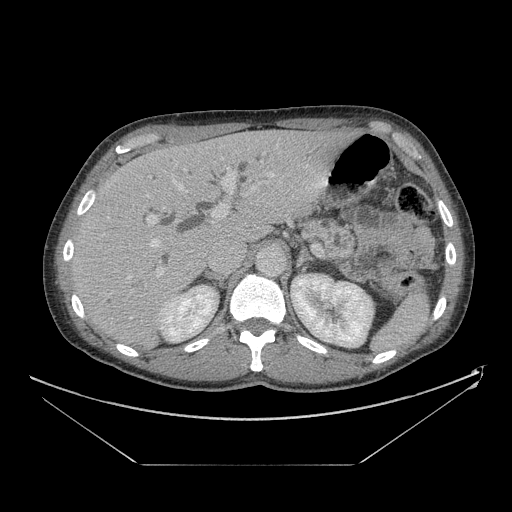 Image size 512x512, CT slice
Pancreas — region(302, 217, 356, 260).